Slice 79 of 155, Head
FLAIR MR image.
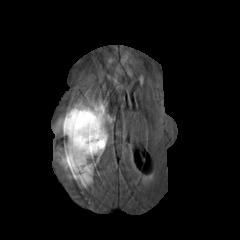
T1-weighted magnetic resonance.
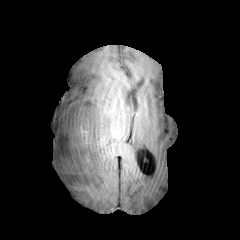
Post-contrast T1-weighted MR.
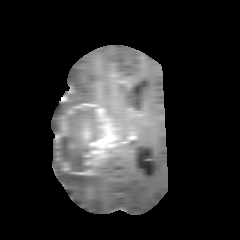
T2-weighted MR image.
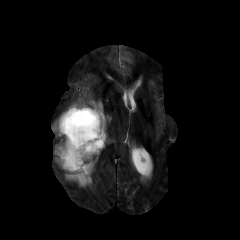
Enhancing tumor: bounding box (73, 170, 95, 174), (68, 103, 116, 165), (55, 121, 67, 140).
Non-enhancing tumor core: bounding box (54, 108, 104, 174).
Edema: bounding box (53, 153, 93, 188), (51, 87, 107, 135).